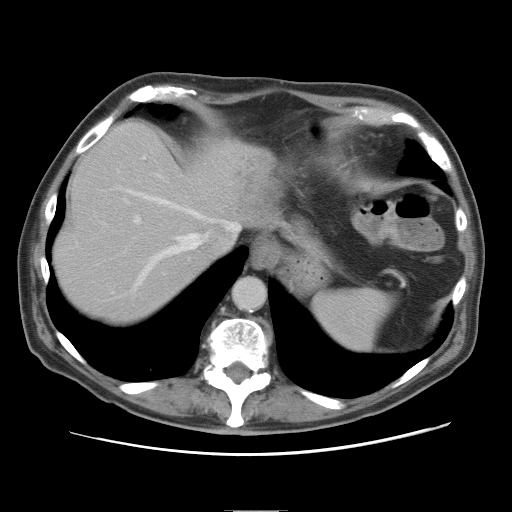

CT slice
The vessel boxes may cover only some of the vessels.
7 hepatic vessel regions are bounded by [210, 220, 212, 221], [135, 217, 140, 222], [187, 209, 198, 215], [130, 191, 176, 207], [144, 156, 145, 158], [138, 234, 207, 284], [226, 222, 240, 234].